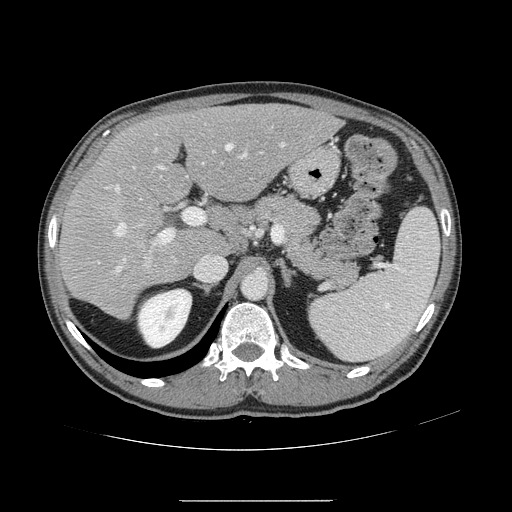 CT.
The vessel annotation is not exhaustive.
Segmented structures:
* hepatic vessel: (left=97, top=261, right=99, bottom=262), (left=225, top=143, right=232, bottom=149), (left=138, top=223, right=143, bottom=225), (left=105, top=186, right=119, bottom=190), (left=145, top=251, right=151, bottom=271), (left=155, top=165, right=163, bottom=168), (left=115, top=212, right=116, bottom=216), (left=240, top=153, right=246, bottom=157), (left=155, top=149, right=156, bottom=151), (left=183, top=208, right=203, bottom=223), (left=114, top=222, right=125, bottom=236), (left=122, top=258, right=125, bottom=262), (left=152, top=229, right=173, bottom=248), (left=280, top=143, right=284, bottom=145), (left=113, top=267, right=120, bottom=273)